Computed tomography, 512x512

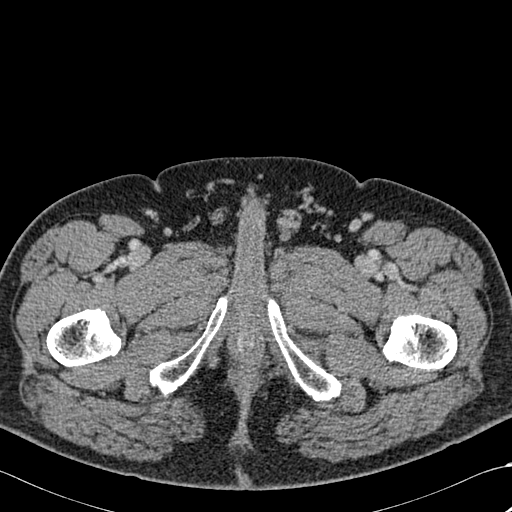
Bone: bbox(150, 297, 227, 394); bbox(383, 314, 456, 369); bbox(46, 309, 120, 366); bbox(268, 299, 341, 400).